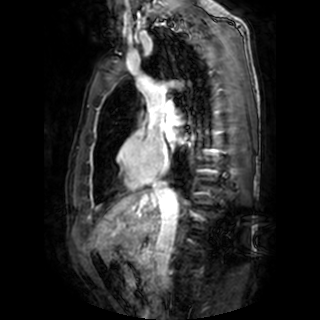
Magnetic resonance

left_atrium:
  - region(177, 136, 185, 144)
  - region(166, 130, 174, 139)